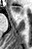
MR image.
- anterior hippocampus: bbox(12, 6, 22, 13)